Abdomen; Slice index 61; CT image 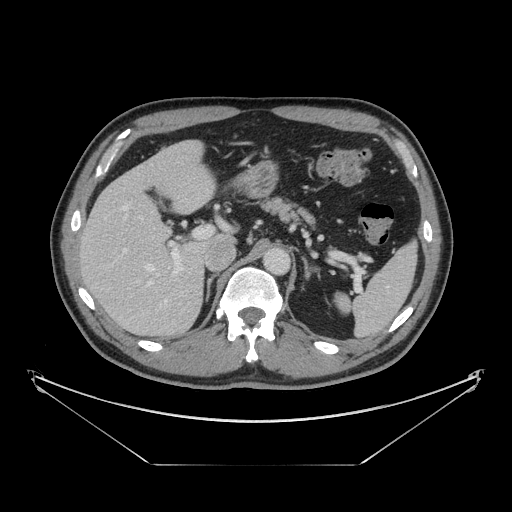

{"pancreas": ["[x1=260, y1=196, x2=316, y2=225]"]}